240x240, Head
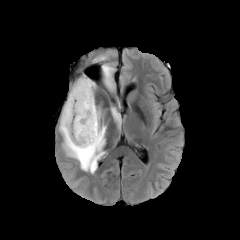
FLAIR magnetic resonance.
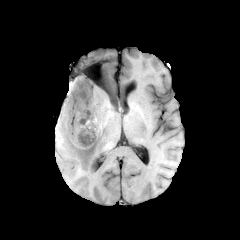
T1-weighted MRI.
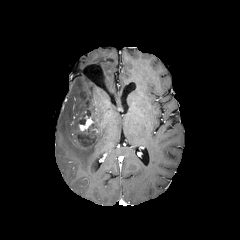
Same slice, post-contrast T1-weighted MRI.
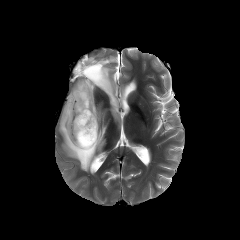
T2-weighted MR.
3 edema regions are located at box=[98, 57, 115, 91]; box=[59, 74, 106, 173]; box=[111, 107, 121, 124]. The non-enhancing tumor core is at box=[78, 109, 95, 146]. The enhancing tumor lies within box=[79, 116, 93, 131].